CT image | Slice 424/696 | 512x512 px
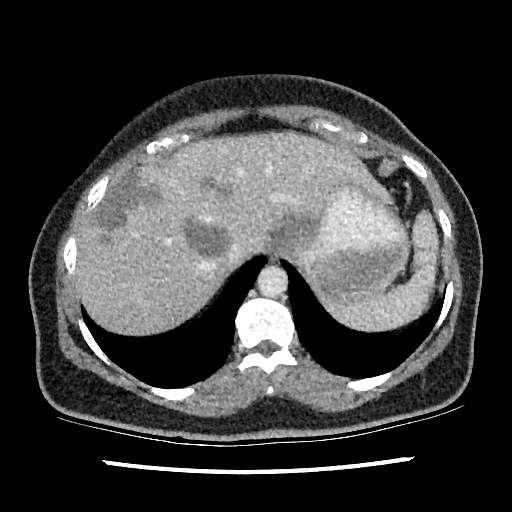
Liver at (x1=77, y1=134, x2=391, y2=334).
Focal liver lesion at (x1=96, y1=173, x2=157, y2=230), (x1=202, y1=172, x2=226, y2=195), (x1=183, y1=219, x2=228, y2=256), (x1=270, y1=215, x2=309, y2=246).